FLAIR MR.
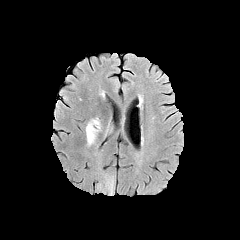
T1-weighted MRI.
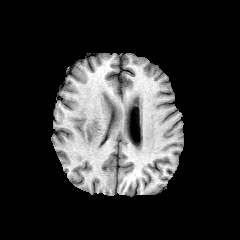
Post-contrast T1-weighted MR.
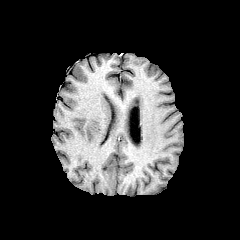
T2-weighted MR image.
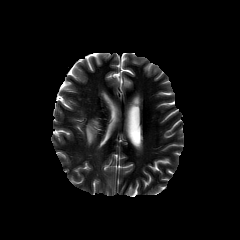
Head | 240x240 px
Edema: bounding box region(86, 118, 101, 146).